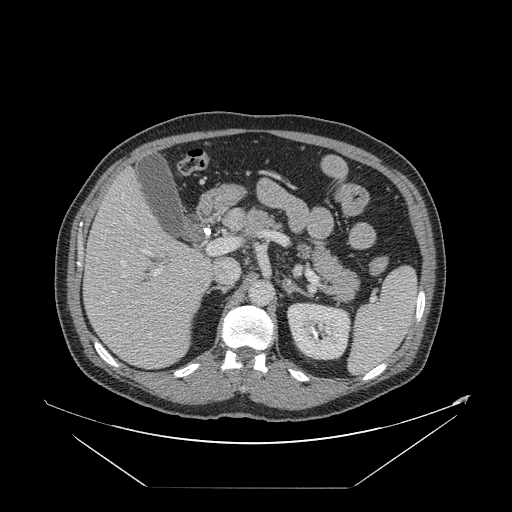
CT slice; Liver

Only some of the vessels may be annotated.
hepatic_vessel:
  - <bbox>123, 274, 126, 276</bbox>
  - <bbox>219, 261, 238, 281</bbox>
  - <bbox>127, 216, 131, 224</bbox>
  - <bbox>153, 268, 161, 275</bbox>
  - <bbox>149, 334, 151, 336</bbox>
  - <bbox>144, 250, 150, 255</bbox>
  - <bbox>207, 238, 236, 254</bbox>
  - <bbox>121, 262, 125, 265</bbox>